CT
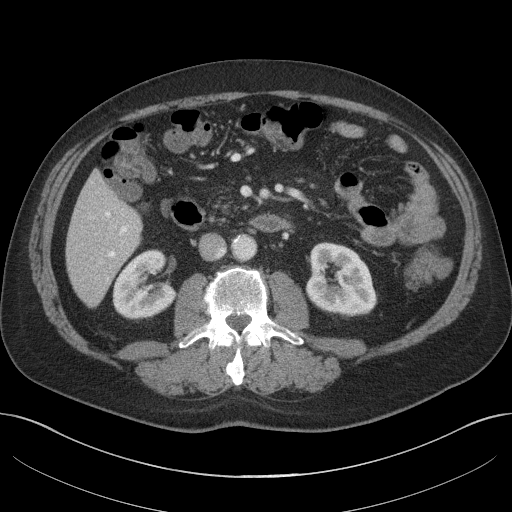 Liver at bbox(66, 171, 141, 305).
Kidney at bbox(114, 251, 174, 317); bbox(307, 244, 373, 313).